CT image

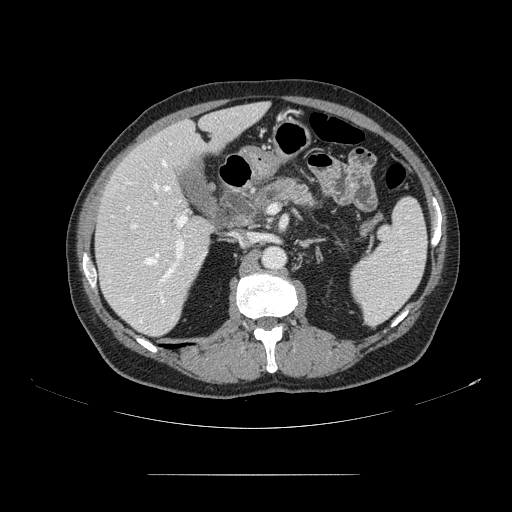
pancreas:
  - left=249, top=176, right=323, bottom=213